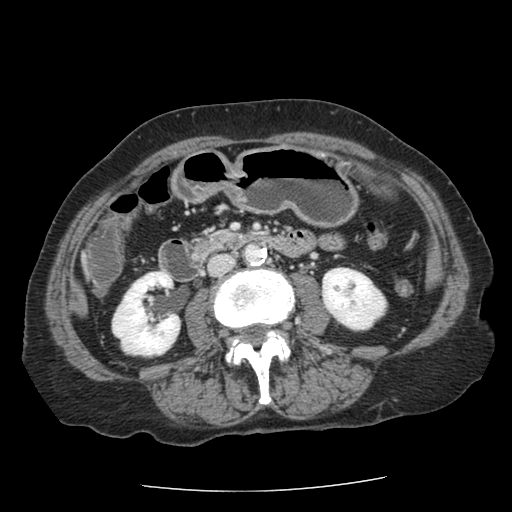

CT scan slice | Image size 512x512
pancreas: bbox(198, 233, 231, 250)